Field of view 469 mm wide, 3.00 mm slice spacing | Slice 120 of 164 | CT

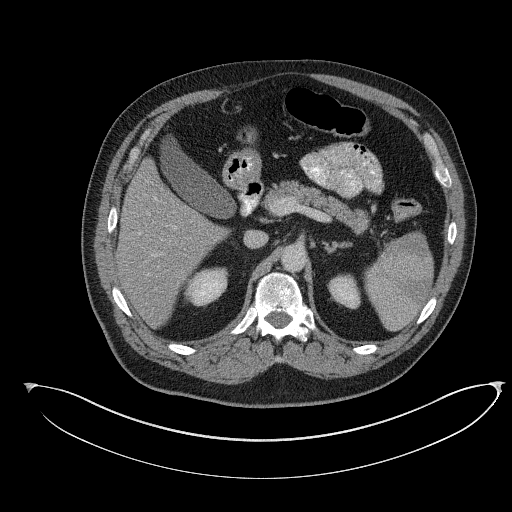 The pancreas is bounded by left=267, top=181, right=356, bottom=229. The pancreatic tumor lies within left=354, top=208, right=369, bottom=233.